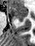

MR image

anterior_hippocampus:
  - region(7, 6, 27, 20)